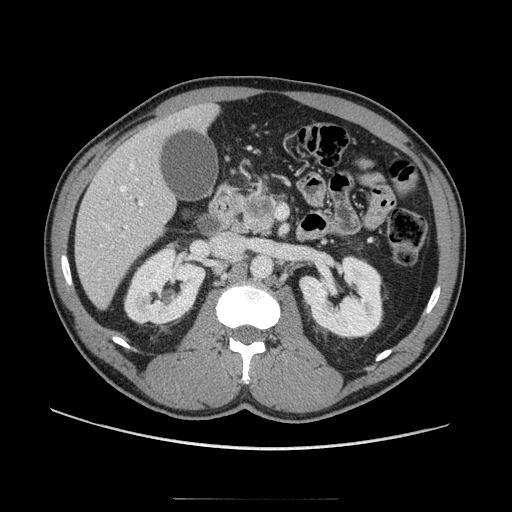
CT. Pancreatic tumor = x1=242 y1=195 x2=275 y2=218.
Pancreas = x1=240 y1=192 x2=276 y2=235.